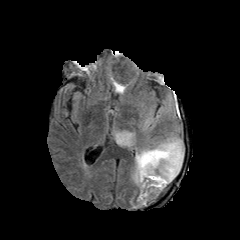
FLAIR magnetic resonance.
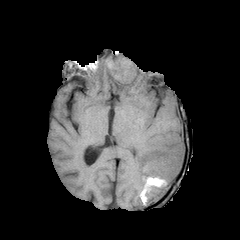
T1-weighted MR.
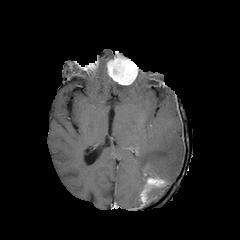
Post-contrast T1-weighted magnetic resonance.
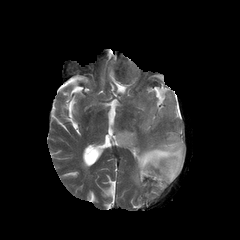
T2-weighted MR image.
Brain
4 edema regions are bounded by 147 188 163 200, 122 135 132 147, 133 132 184 193, 112 81 127 93. 2 enhancing tumor regions are located at 148 178 165 187, 107 67 127 84. 2 non-enhancing tumor core regions are located at 107 54 136 84, 144 172 169 195.